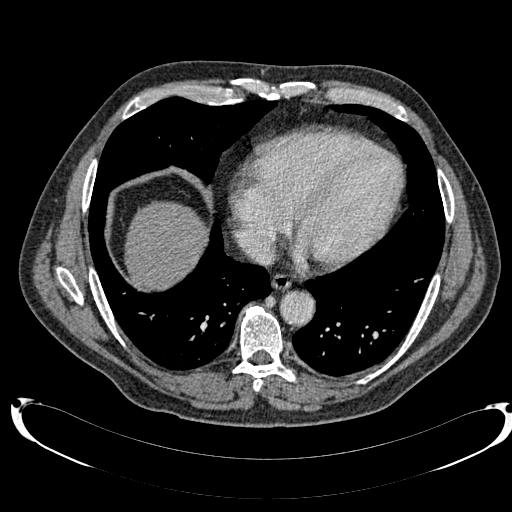

CT slice. 512x512.
Liver = left=125, top=203, right=204, bottom=287.